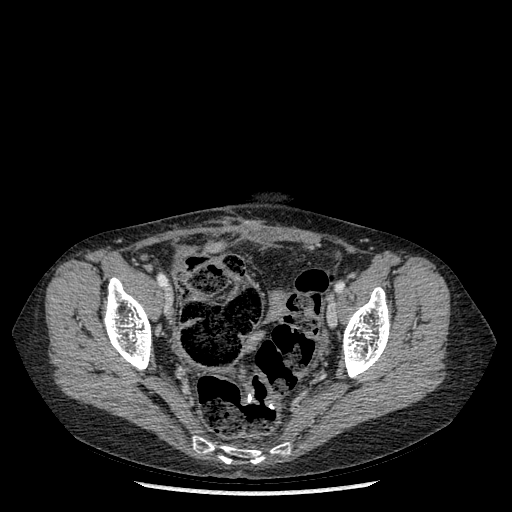
CT.
{"bone": ["x1=192 y1=436 x2=290 y2=463", "x1=343 y1=287 x2=390 y2=377", "x1=104 y1=277 x2=151 y2=370"]}